CT slice. Field of view 444 mm wide, 2.50 mm slice spacing. Abdomen. Slice index 36.

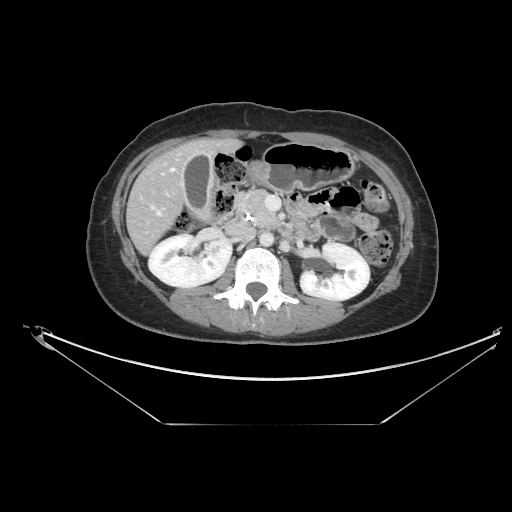

{"pancreatic_tumor": ["[249, 195, 265, 215]"], "pancreas": ["[239, 191, 278, 227]"]}